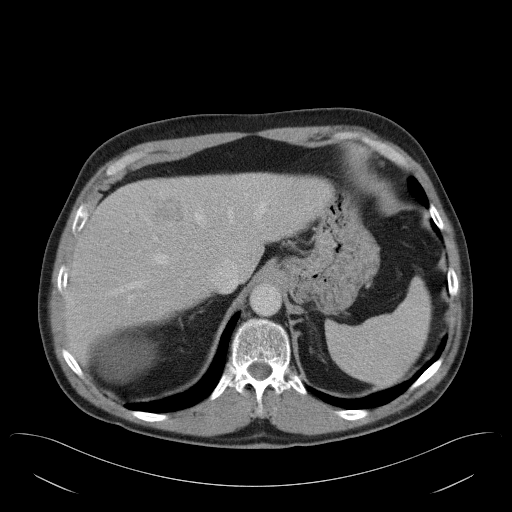
Abdomen | CT
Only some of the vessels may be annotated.
hepatic_vessel:
  - l=255, t=199, r=269, b=218
  - l=120, t=288, r=123, b=290
  - l=228, t=207, r=233, b=222
  - l=112, t=290, r=116, b=293
  - l=155, t=256, r=165, b=262
  - l=126, t=279, r=149, b=288
  - l=195, t=207, r=205, b=226
liver_tumor:
  - l=156, t=198, r=185, b=224